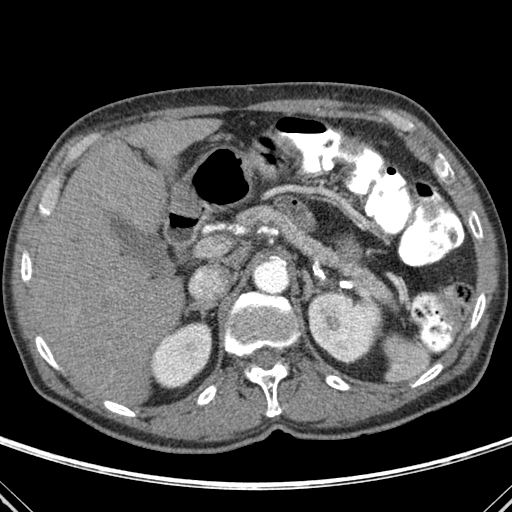
CT

{
  "liver": [
    "(left=33, top=119, right=221, bottom=403)"
  ],
  "bone": [
    "(left=469, top=211, right=482, bottom=238)",
    "(left=439, top=156, right=453, bottom=178)",
    "(left=104, top=402, right=135, bottom=416)",
    "(left=412, top=364, right=442, bottom=387)",
    "(left=197, top=385, right=216, bottom=404)",
    "(left=39, top=204, right=49, bottom=215)",
    "(left=245, top=362, right=287, bottom=416)",
    "(left=35, top=336, right=57, bottom=368)",
    "(left=21, top=252, right=31, bottom=281)",
    "(left=225, top=290, right=299, bottom=356)",
    "(left=326, top=375, right=349, bottom=389)",
    "(left=471, top=293, right=485, bottom=328)"
  ],
  "kidney": [
    "(left=153, top=325, right=210, bottom=386)",
    "(left=309, top=294, right=378, bottom=361)"
  ]
}